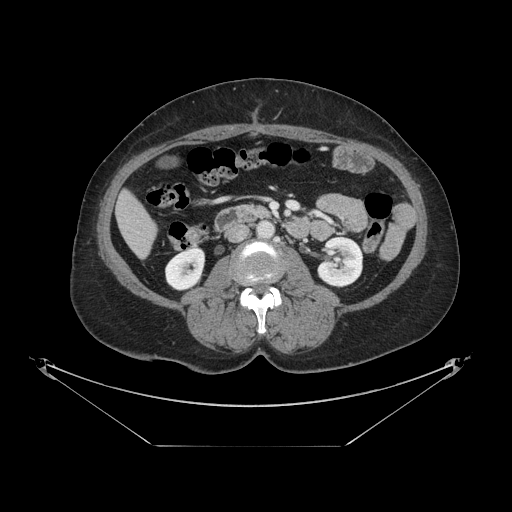
512x512 px. Computed tomography. Pancreas = bbox(253, 207, 269, 217).